FLAIR MRI.
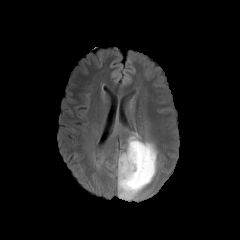
T1-weighted magnetic resonance.
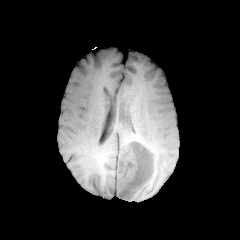
Post-contrast T1-weighted magnetic resonance.
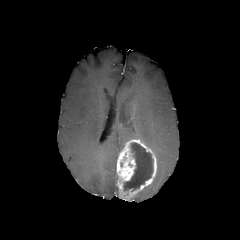
T2-weighted MRI.
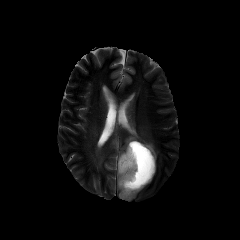
Head. Image size 240x240.
non-enhancing tumor core: (124,143,152,190) | enhancing tumor: (116,139,156,201) | edema: (120,127,158,161)